Field of view 240x240 mm. Brain.
FLAIR magnetic resonance.
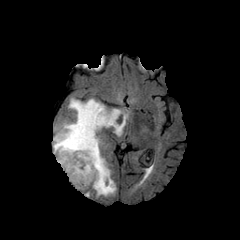
T1-weighted MRI.
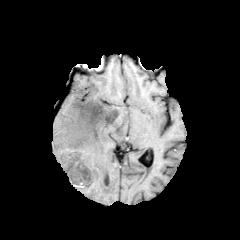
Post-contrast T1-weighted MR image.
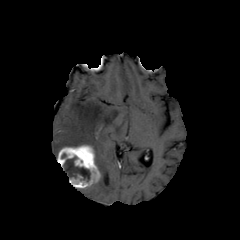
T2-weighted MRI.
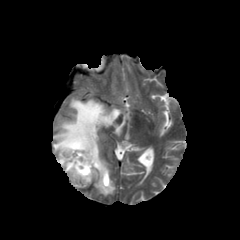
The edema is bounded by l=53, t=97, r=128, b=196. The enhancing tumor appears at l=57, t=144, r=101, b=188. The non-enhancing tumor core is at l=64, t=157, r=90, b=180.